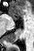

MR

posterior_hippocampus:
  - [6,30,20,42]
anterior_hippocampus:
  - [9,14,17,20]